Brain | Image width 240 mm | Slice index 55
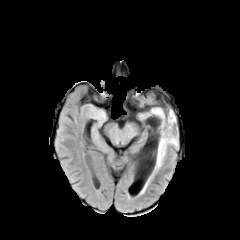
FLAIR magnetic resonance.
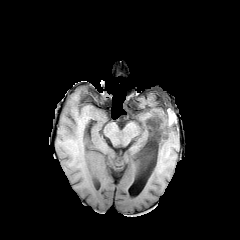
T1-weighted MRI.
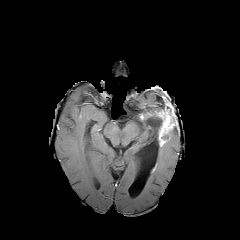
Post-contrast T1-weighted magnetic resonance of the same slice.
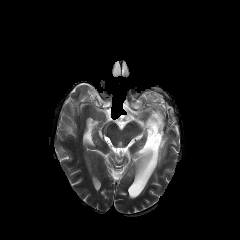
T2-weighted MR.
The non-enhancing tumor core is located at (150,106,165,135). The enhancing tumor appears at (155,110,175,145). 2 edema regions are bounded by (153,128,178,171), (140,106,154,119).